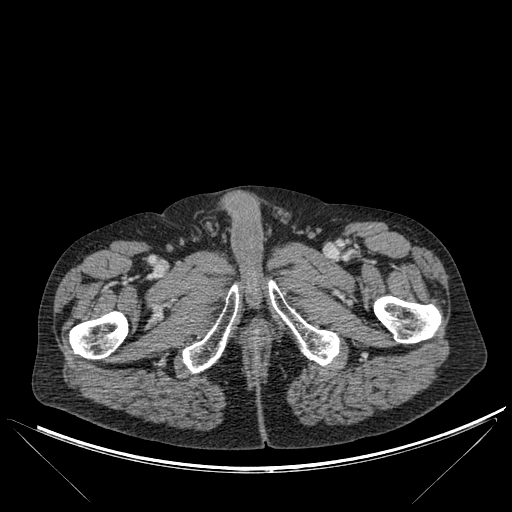
CT slice
{
  "bone": [
    "l=183, t=285, r=238, b=372",
    "l=69, t=311, r=127, b=358",
    "l=374, t=296, r=440, b=343",
    "l=268, t=281, r=339, b=365"
  ]
}